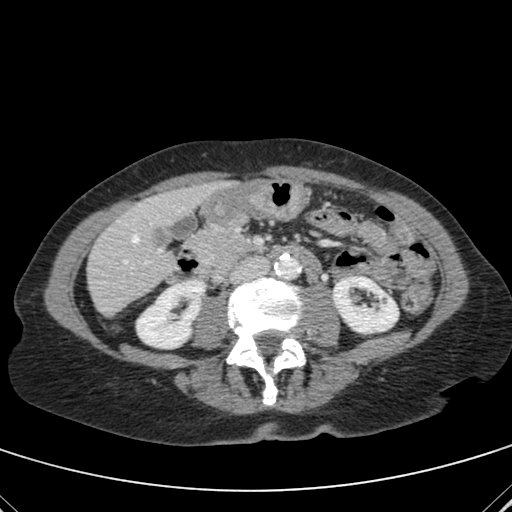 CT. Image size 512x512. Abdomen. Liver = left=88, top=182, right=228, bottom=315.
Liver lesion = left=148, top=226, right=172, bottom=251.
Kidney = left=334, top=278, right=398, bottom=332; left=137, top=280, right=203, bottom=347.